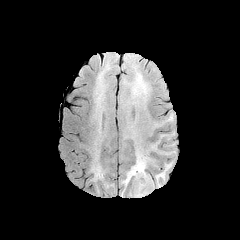
FLAIR MRI.
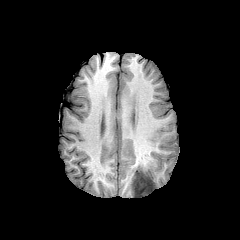
T1-weighted MRI.
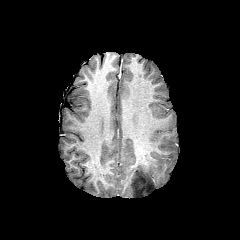
Post-contrast T1-weighted MRI of the same slice.
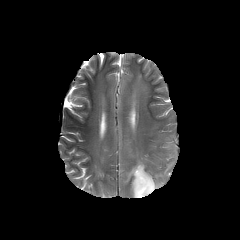
Same slice, T2-weighted magnetic resonance.
Brain.
2 edema regions appear at 123:154:153:196, 156:162:172:186. The non-enhancing tumor core is bounded by 133:168:154:193.